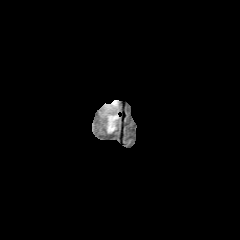
FLAIR MRI.
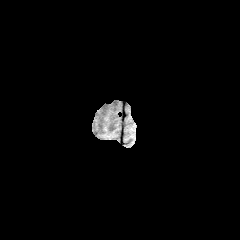
Same slice, T1-weighted MRI.
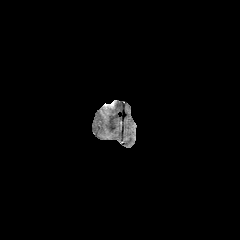
Post-contrast T1-weighted MR of the same slice.
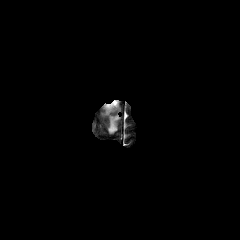
T2-weighted MR image of the same slice.
240x240.
The edema appears at [99, 101, 119, 133].